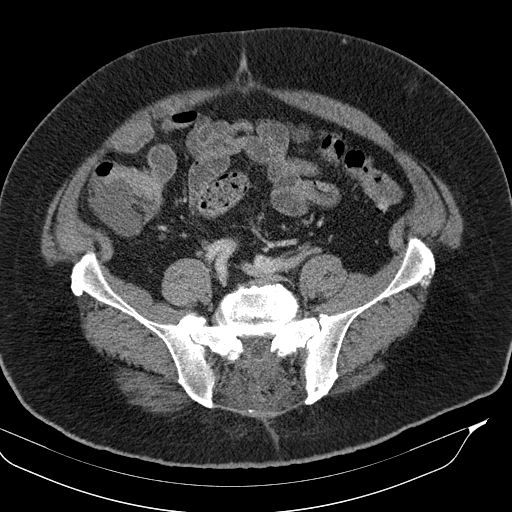

Image size 512x512. CT scan slice.

{"colon_tumor": [{"x1": 103, "y1": 164, "x2": 161, "y2": 200}]}